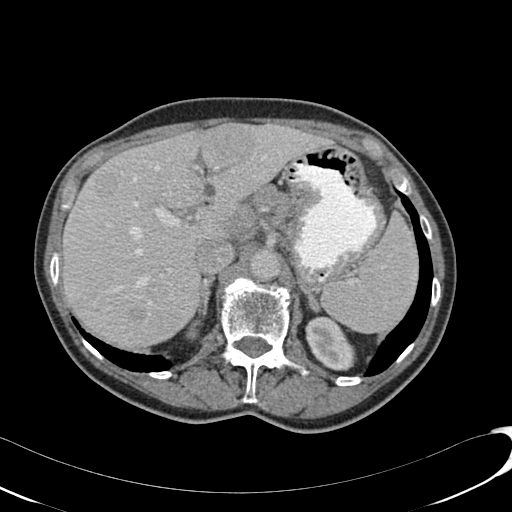

CT image, 512x512 px

Liver lesion: bounding box box=[209, 124, 255, 166]; box=[95, 164, 116, 194]; box=[193, 185, 200, 193]; box=[131, 308, 141, 318].
Kidney: bounding box box=[306, 317, 352, 369].
Liver: bounding box box=[62, 124, 334, 346].